Abdomen, Computed tomography
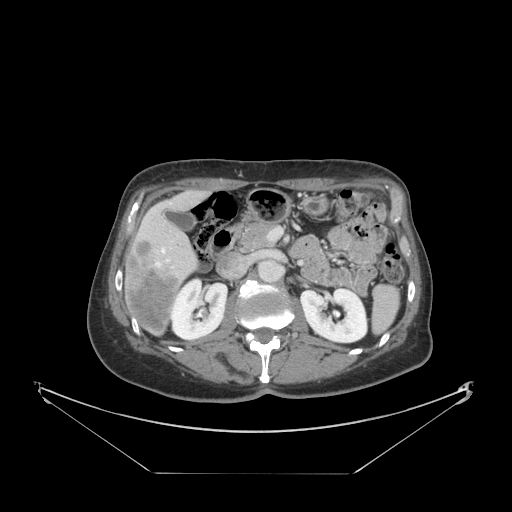 Segmented structures:
- spleen: {"x1": 373, "y1": 286, "x2": 398, "y2": 331}